CT | Image size 512x512 | Pelvis

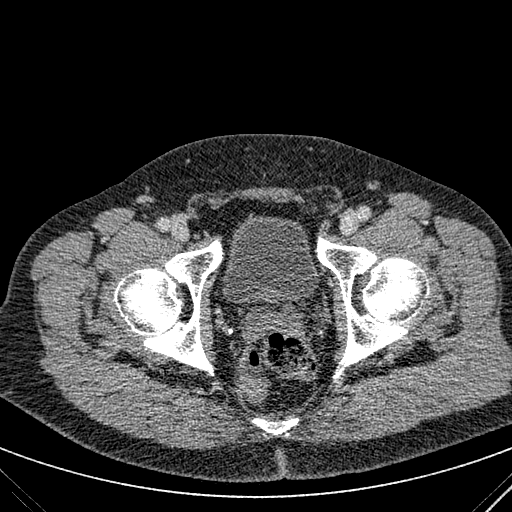

Urinary bladder = [x1=219, y1=212, x2=320, y2=311].